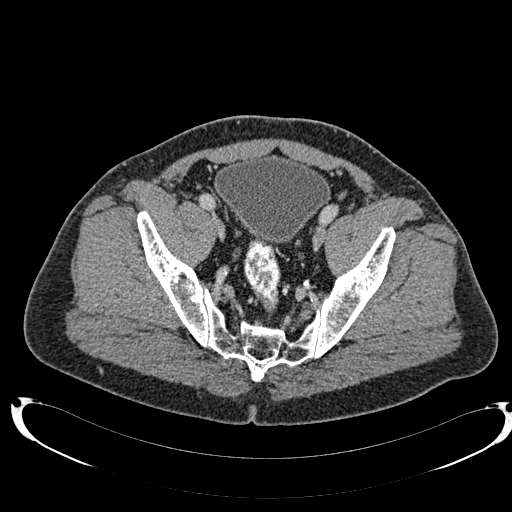

Pelvis. CT slice. Urinary bladder — (x1=216, y1=155, x2=330, y2=244).